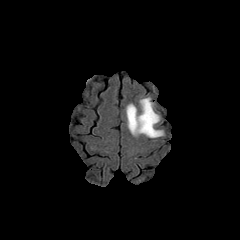
FLAIR MR.
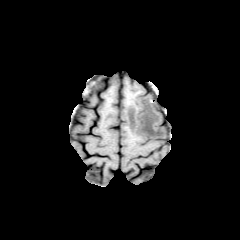
T1-weighted MR image.
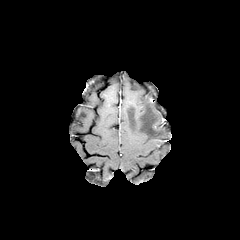
Post-contrast T1-weighted MR.
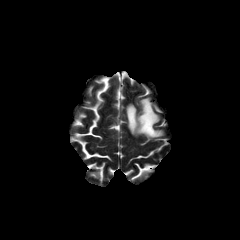
T2-weighted MRI.
240x240
Annotated regions:
* edema: left=126, top=98, right=164, bottom=138